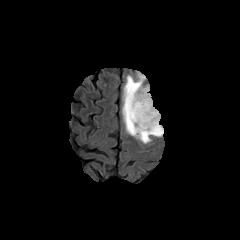
FLAIR MR.
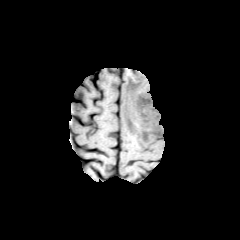
T1-weighted MRI of the same slice.
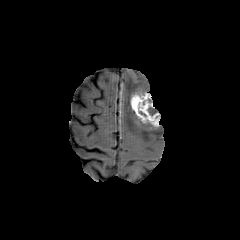
Post-contrast T1-weighted MRI.
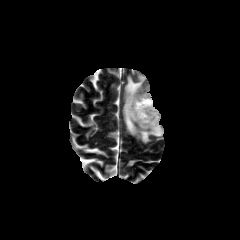
T2-weighted MRI.
Head | Image size 240x240
The enhancing tumor appears at x1=130 y1=92 x2=160 y2=131. The non-enhancing tumor core is located at x1=148 y1=108 x2=158 y2=115. The edema is at x1=121 y1=70 x2=163 y2=144.